Slice index 34; CT slice; Field of view 370x370 mm

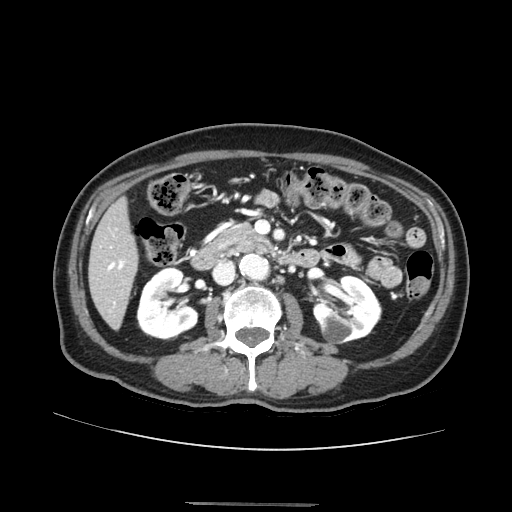 pancreas:
  - 226,228,262,248